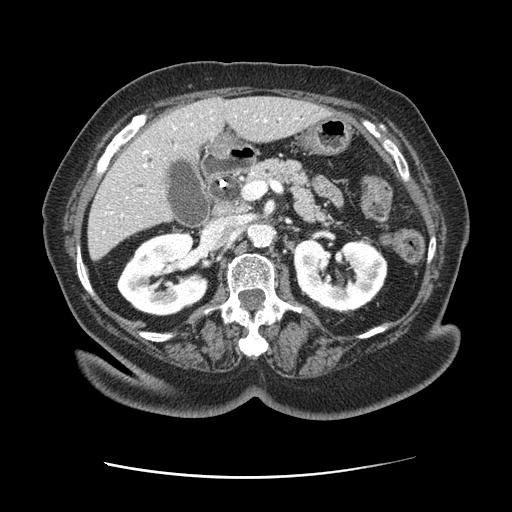 CT scan slice | 512x512 px

Pancreas: bounding box [247,159,336,226].